Image size 240x240; Brain
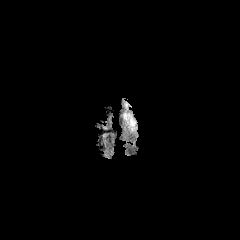
FLAIR magnetic resonance.
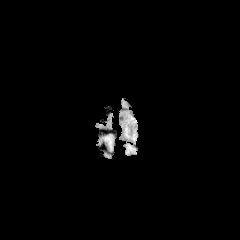
T1-weighted MRI.
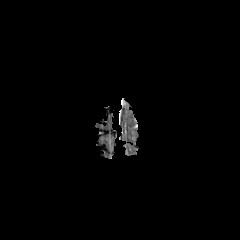
Post-contrast T1-weighted MRI.
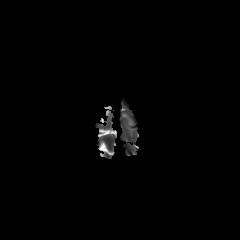
T2-weighted magnetic resonance.
The edema appears at (x1=124, y1=103, x2=136, y2=133).